FLAIR MRI.
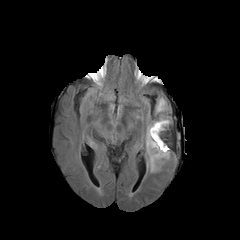
T1-weighted MR image.
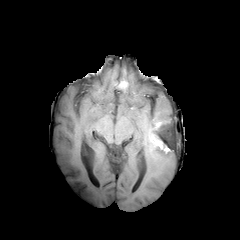
Post-contrast T1-weighted MRI.
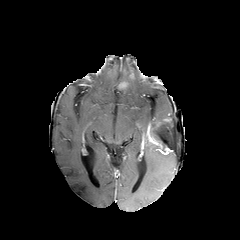
T2-weighted MRI.
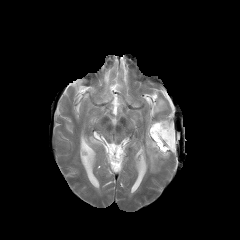
Brain.
The non-enhancing tumor core is bounded by 151,122,172,152. The enhancing tumor is at 147,126,169,154. 2 edema regions appear at 100,87,113,101; 143,97,170,172.